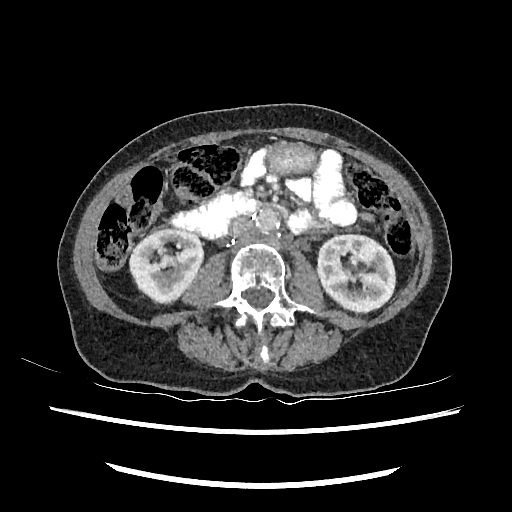
Abdomen, 512x512, CT scan slice
Segmented structures:
• kidney: (130, 228, 202, 301), (318, 235, 394, 311)